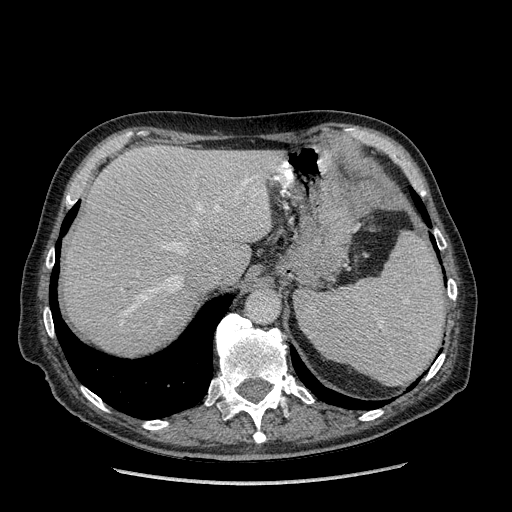 Liver, CT slice, Image size 512x512
Segmented structures:
• liver: 63 146 280 356